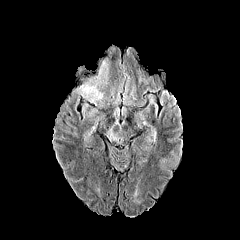
FLAIR magnetic resonance.
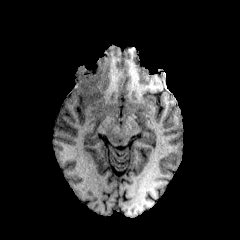
T1-weighted magnetic resonance.
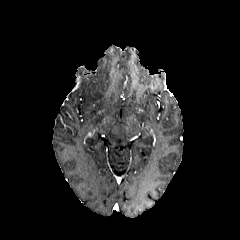
Same slice, post-contrast T1-weighted MRI.
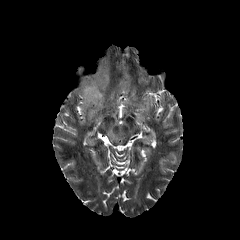
Same slice, T2-weighted MR.
Brain.
Findings:
• edema: (77, 69, 108, 108)